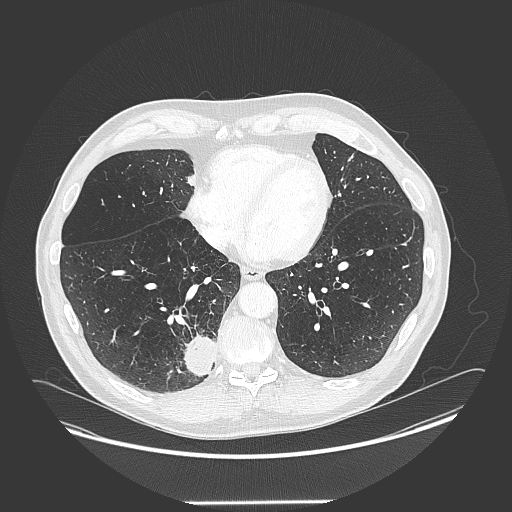
CT scan slice. Thorax.
lung tumor: [185,336,217,375]